CT image. Liver. Image width 391 mm. Slice 319 of 756.

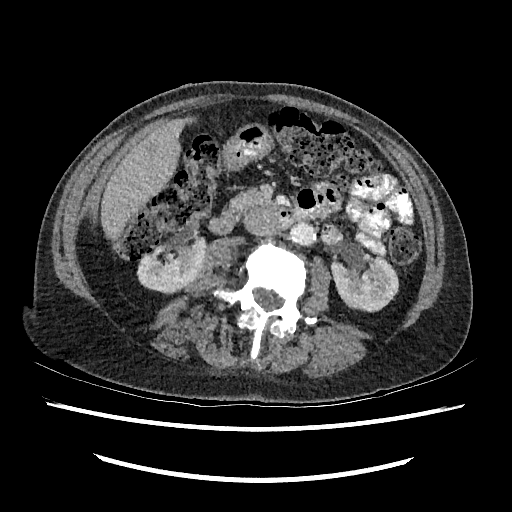
Segmented structures:
• kidney: (137,243,205,292), (331,257,398,311)
• liver: (101,118,191,240)
• liver lesion: (146,143,156,152)